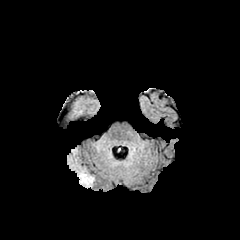
FLAIR MR image.
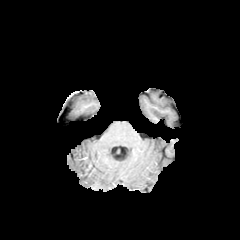
T1-weighted MR image of the same slice.
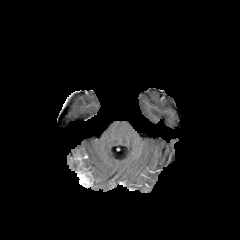
Post-contrast T1-weighted MRI.
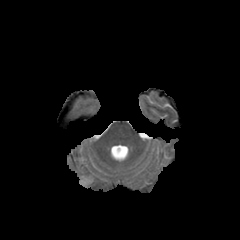
Same slice, T2-weighted magnetic resonance.
Brain
enhancing tumor: x1=77, y1=170, x2=93, y2=187